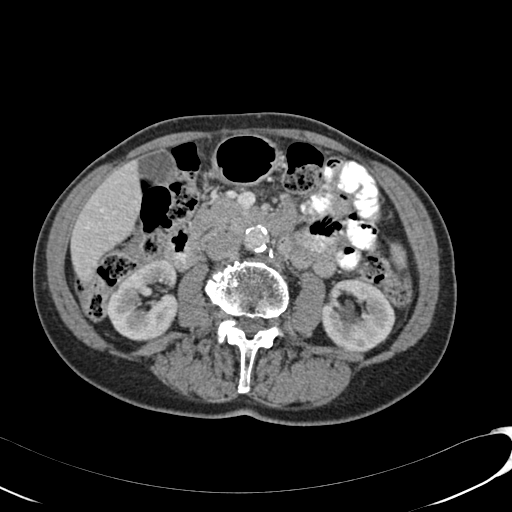

Liver; CT image

The liver lies within 71 160 140 282. 2 kidney regions are bounded by 322 280 394 351, 106 260 176 339.